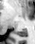 Magnetic resonance.
posterior_hippocampus:
  - 16, 29, 26, 36